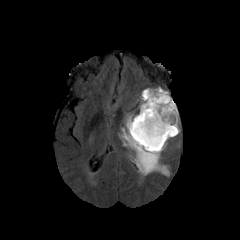
FLAIR MR image.
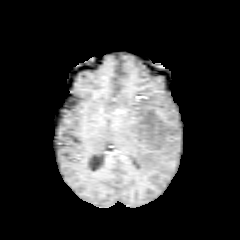
T1-weighted MRI.
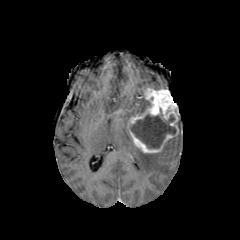
Post-contrast T1-weighted MR.
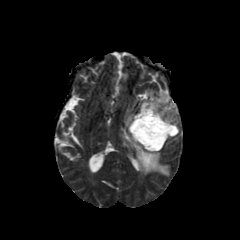
T2-weighted MRI.
240x240.
Findings:
- edema: bbox(121, 127, 170, 176); bbox(137, 100, 146, 113)
- non-enhancing tumor core: bbox(130, 114, 176, 148)
- enhancing tumor: bbox(127, 87, 179, 153)